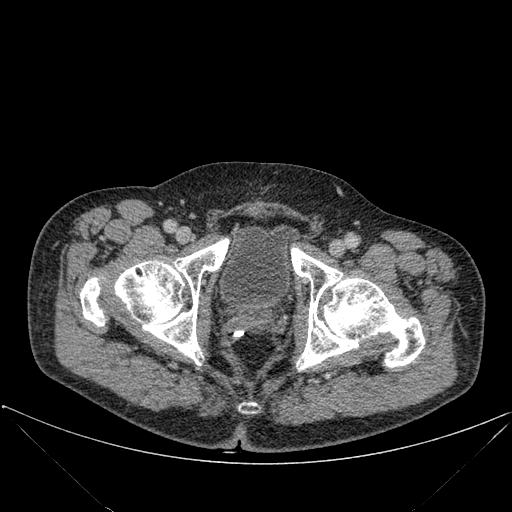
Computed tomography; Pelvis

* urinary bladder: rect(219, 224, 301, 318)
* bone: rect(239, 402, 256, 412); rect(114, 238, 228, 365); rect(80, 277, 104, 326); rect(291, 247, 424, 370)